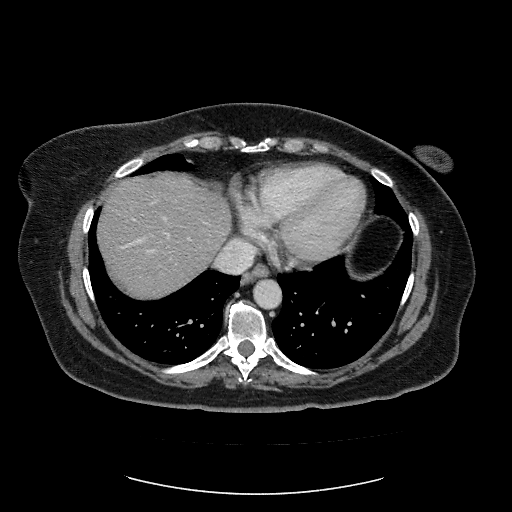
512x512 px; Liver; CT

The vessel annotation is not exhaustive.
6 hepatic vessel regions appear at bbox=[163, 217, 166, 220]; bbox=[150, 200, 157, 204]; bbox=[131, 239, 143, 243]; bbox=[166, 233, 169, 237]; bbox=[147, 249, 155, 252]; bbox=[188, 238, 190, 239].